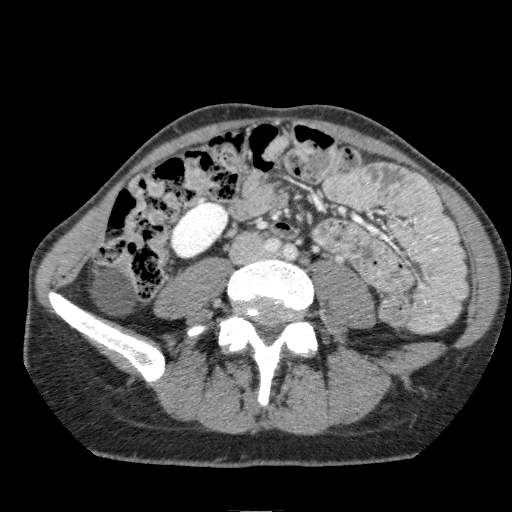

Abdomen. CT scan slice.
Kidney: bounding box left=172, top=203, right=226, bottom=256.